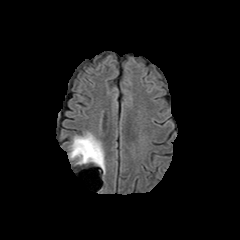
FLAIR MRI.
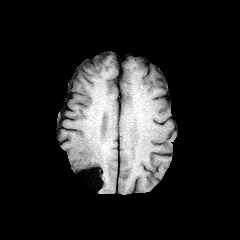
T1-weighted magnetic resonance of the same slice.
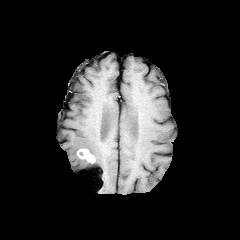
Post-contrast T1-weighted magnetic resonance.
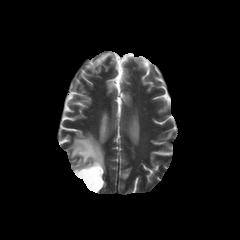
Same slice, T2-weighted magnetic resonance.
Head.
The non-enhancing tumor core is bounded by box=[79, 154, 101, 175]. The enhancing tumor is located at box=[77, 149, 95, 162]. The edema is at box=[68, 132, 105, 177].